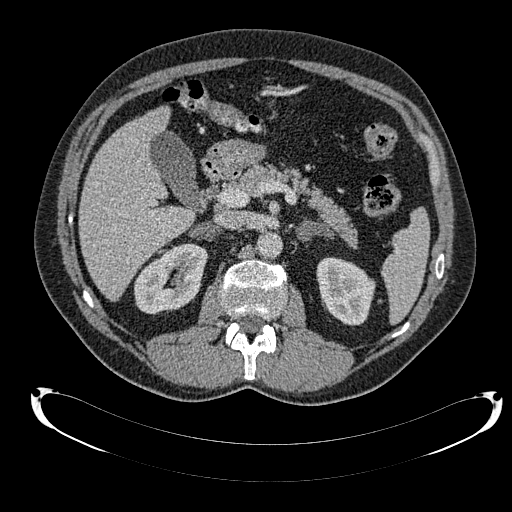

CT slice | 512x512
• liver: box=[79, 108, 194, 300]
• kidney: box=[317, 258, 374, 324]; box=[134, 244, 206, 313]